FLAIR magnetic resonance.
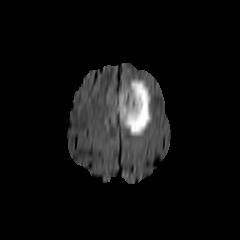
T1-weighted MR.
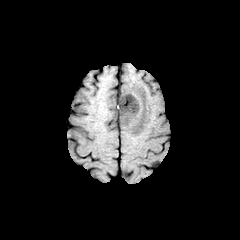
Post-contrast T1-weighted magnetic resonance.
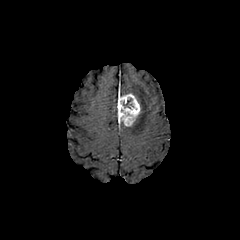
T2-weighted MR.
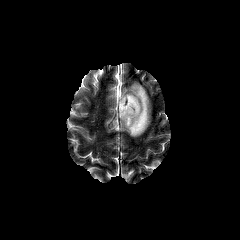
Image size 240x240. Head.
{
  "enhancing_tumor": [
    "box=[117, 84, 140, 126]"
  ],
  "edema": [
    "box=[121, 80, 151, 136]"
  ]
}